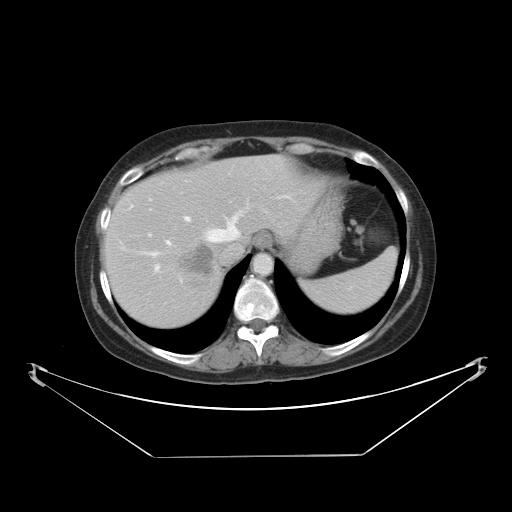 512x512, CT slice
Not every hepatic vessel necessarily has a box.
Liver tumor: 179,243,215,277.
Hepatic vessel: 155,265,159,271; 207,216,239,241; 141,252,156,256; 166,240,170,244; 149,234,151,236; 184,216,189,220.